Head; Slice index 59
FLAIR magnetic resonance.
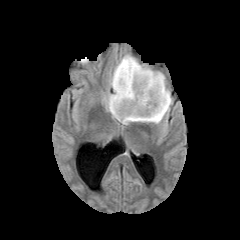
T1-weighted MR.
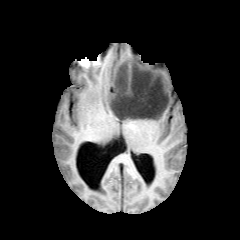
Post-contrast T1-weighted MRI.
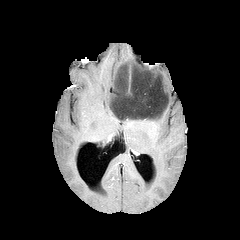
T2-weighted MR.
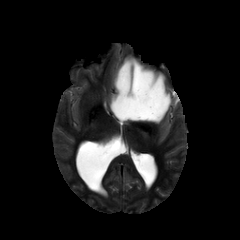
Enhancing tumor — bbox(128, 67, 130, 92).
Edema — bbox(105, 53, 173, 126).
Non-enhancing tumor core — bbox(111, 60, 169, 120).